Brain.
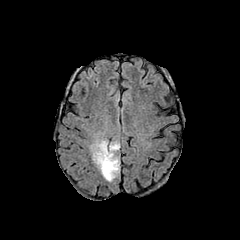
FLAIR MRI.
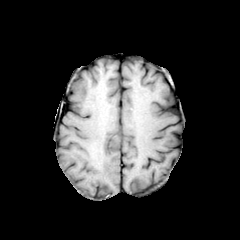
T1-weighted magnetic resonance.
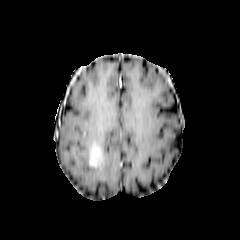
Same slice, post-contrast T1-weighted magnetic resonance.
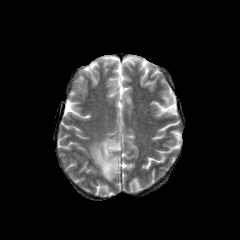
Same slice, T2-weighted MR image.
Annotated regions:
• non-enhancing tumor core: 95 154 105 167
• enhancing tumor: 91 145 102 164
• edema: 89 135 120 182